Head | 240x240 | Slice index 86
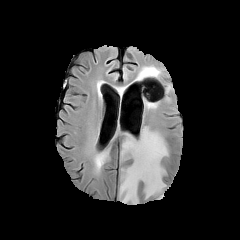
FLAIR MR image.
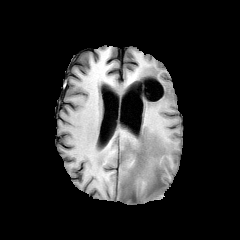
T1-weighted MR of the same slice.
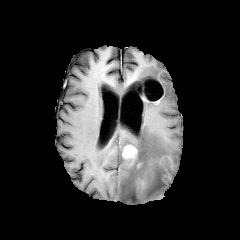
Post-contrast T1-weighted magnetic resonance.
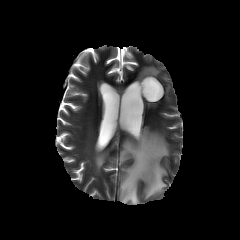
T2-weighted MRI.
Findings:
• edema: 96:154:106:168, 138:66:160:80, 119:126:169:203
• non-enhancing tumor core: 134:147:145:167
• enhancing tumor: 122:144:137:158